Slice 63 of 155; Field of view 240x240 mm; Brain
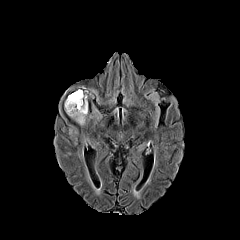
FLAIR magnetic resonance.
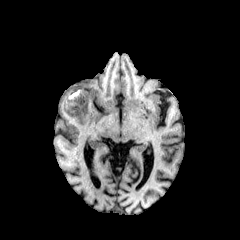
T1-weighted magnetic resonance.
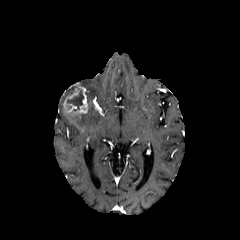
Post-contrast T1-weighted magnetic resonance.
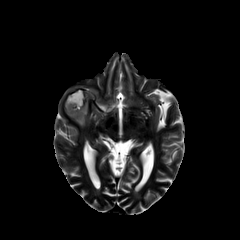
T2-weighted MRI of the same slice.
2 edema regions are located at x1=68, y1=112, x2=89, y2=126; x1=85, y1=88, x2=98, y2=96. The non-enhancing tumor core is bounded by x1=67, y1=90, x2=83, y2=108. The enhancing tumor lies within x1=63, y1=86, x2=90, y2=118.